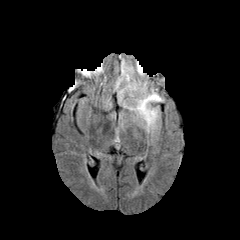
FLAIR MR image.
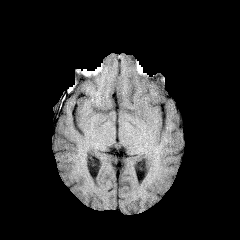
T1-weighted MRI of the same slice.
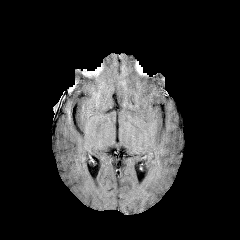
Post-contrast T1-weighted magnetic resonance.
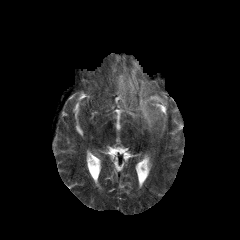
Same slice, T2-weighted MR image.
240x240 px. Brain.
<segmentation>
  <edema>118 64 163 131</edema>
</segmentation>